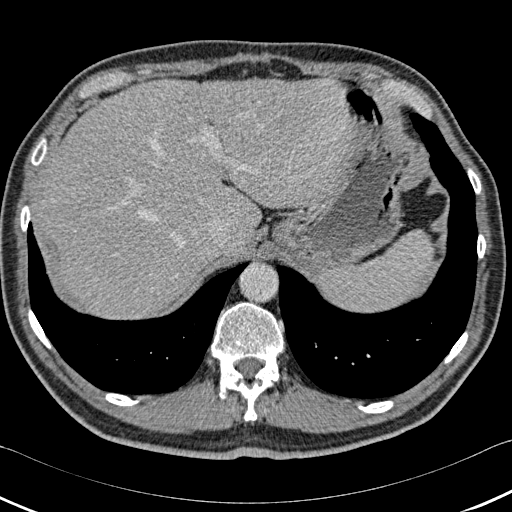

CT. 512x512. • liver: (left=38, top=78, right=365, bottom=319)
• lung: (left=27, top=221, right=248, bottom=395), (left=276, top=111, right=477, bottom=400)
• bone: (left=477, top=234, right=485, bottom=258), (left=211, top=303, right=283, bottom=420), (left=31, top=138, right=46, bottom=165), (left=358, top=401, right=392, bottom=413), (left=105, top=393, right=138, bottom=405), (left=20, top=206, right=30, bottom=231), (left=445, top=332, right=467, bottom=363), (left=468, top=168, right=480, bottom=193), (left=28, top=310, right=50, bottom=348)